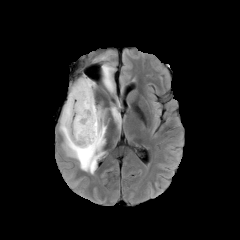
FLAIR magnetic resonance.
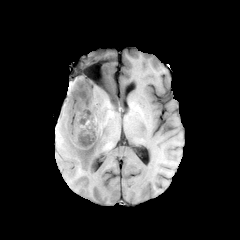
T1-weighted MRI.
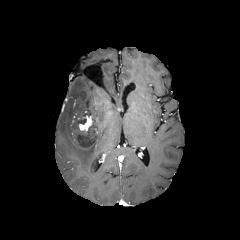
Post-contrast T1-weighted magnetic resonance.
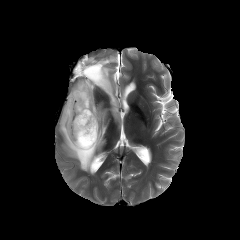
Same slice, T2-weighted MRI.
Image size 240x240
<segmentation>
  <enhancing_tumor>x1=79 y1=115 x2=92 y2=131</enhancing_tumor>
  <edema>x1=111 y1=107 x2=121 y2=124, x1=59 y1=74 x2=106 y2=174, x1=102 y1=60 x2=114 y2=93</edema>
  <non-enhancing_tumor_core>x1=78 y1=108 x2=97 y2=147</non-enhancing_tumor_core>
</segmentation>